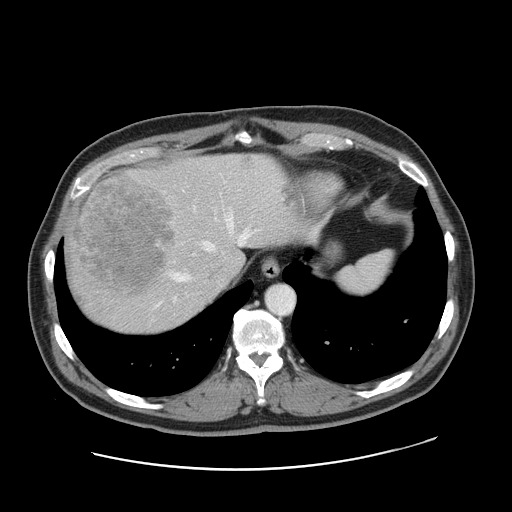

CT slice. Liver. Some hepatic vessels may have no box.
{"hepatic_vessel": ["[242,256,244,262]", "[238,230,256,246]", "[221,251,223,252]", "[203,240,214,250]", "[156,301,160,305]", "[280,241,284,241]", "[194,206,195,209]", "[173,296,175,300]", "[226,214,232,230]", "[193,253,194,254]"], "liver_tumor": ["[243,158,251,166]", "[68,176,175,296]"]}